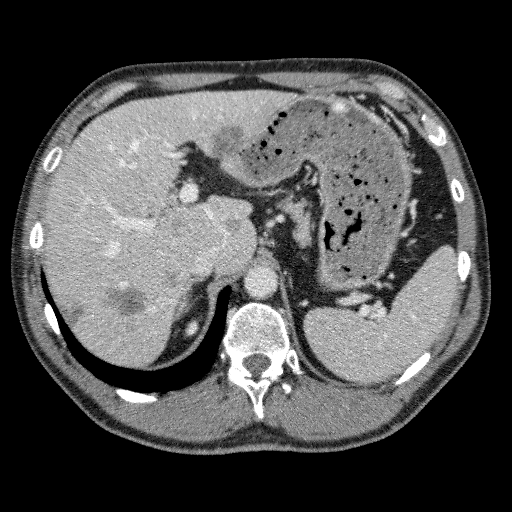 CT image | Abdomen
Focal liver lesion: 61:299:86:329, 144:202:188:237, 126:322:137:332, 209:124:246:174, 162:270:180:288, 224:217:241:233, 103:286:149:317.
Liver: 44:89:296:365.
Kidney: 189:324:196:333.